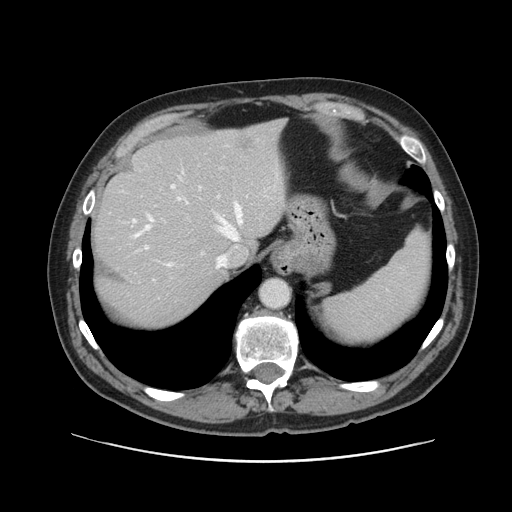
Liver; CT scan slice
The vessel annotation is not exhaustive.
liver_tumor:
  - 237, 135, 253, 153
hepatic_vessel:
  - 144, 246, 147, 248
  - 234, 202, 242, 223
  - 171, 184, 174, 188
  - 182, 170, 183, 173
  - 178, 197, 185, 200
  - 132, 232, 140, 237
  - 143, 225, 150, 230
  - 218, 216, 237, 240
  - 168, 263, 172, 265
  - 217, 257, 225, 266
  - 133, 219, 135, 222
  - 148, 215, 153, 222